MR image, Slice 6/34

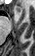

The anterior hippocampus lies within 16, 8, 20, 11.